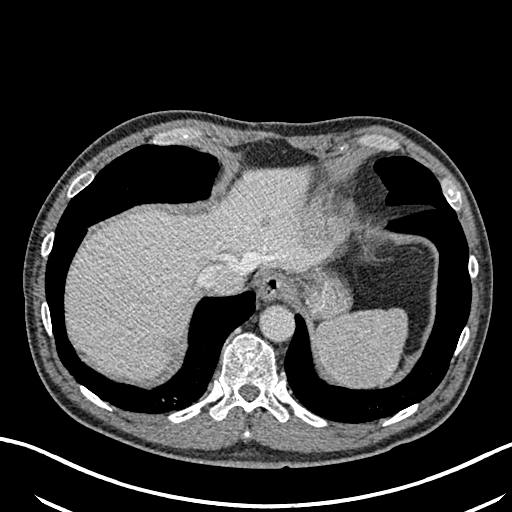

512x512, Liver, CT
focal liver lesion: bbox(261, 218, 269, 226); bbox(167, 340, 175, 355) | liver: bbox(65, 167, 319, 378)